FLAIR magnetic resonance.
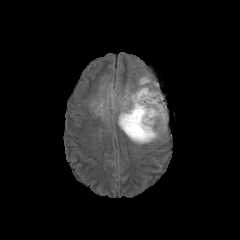
T1-weighted MRI.
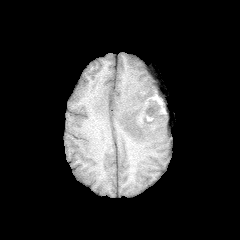
Post-contrast T1-weighted magnetic resonance.
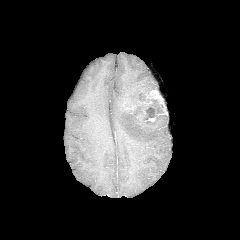
T2-weighted MRI.
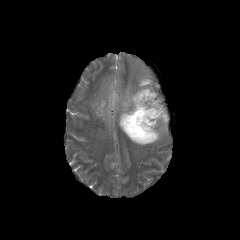
240x240 px, Brain
2 non-enhancing tumor core regions are bounded by [121,98,131,108], [128,90,166,135]. The enhancing tumor is at [146,90,160,100]. The edema appears at [94,77,167,145].